Slice 70/155 | Brain
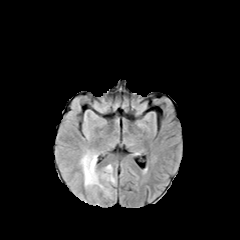
FLAIR MR image.
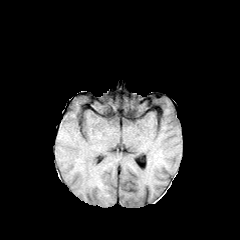
T1-weighted magnetic resonance.
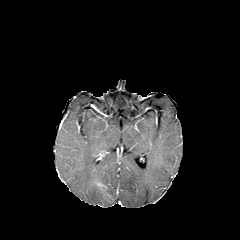
Same slice, post-contrast T1-weighted MR.
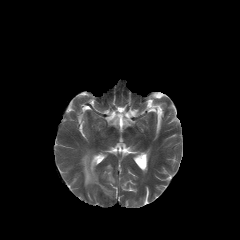
Same slice, T2-weighted MRI.
Annotated regions:
- edema: <bbox>81, 152, 97, 186</bbox>, <bbox>106, 165, 114, 182</bbox>